MRI | Hippocampus
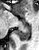
Posterior hippocampus: region(15, 25, 29, 40).